Abdomen; CT image 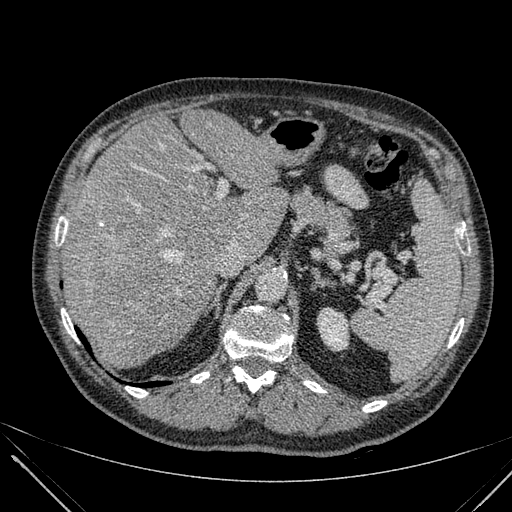
The focal liver lesion appears at (x1=99, y1=267, x2=105, y2=282). The liver lies within (x1=62, y1=109, x2=288, y2=367). The kidney appears at (x1=319, y1=308, x2=347, y2=350).